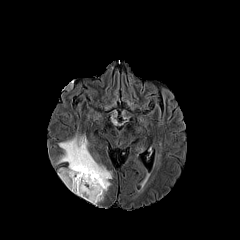
FLAIR MR.
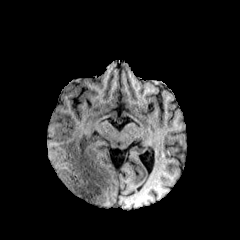
T1-weighted magnetic resonance.
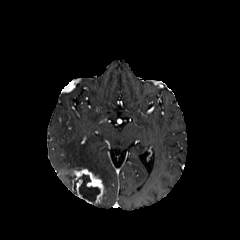
Post-contrast T1-weighted MR.
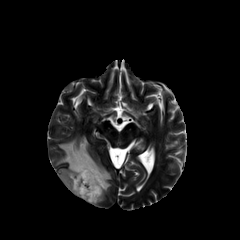
T2-weighted MRI.
240x240 px.
Enhancing tumor: [76, 179, 82, 198], [59, 168, 105, 203].
Non-enhancing tumor core: [70, 174, 99, 205].
Edema: [63, 175, 74, 189], [57, 135, 112, 191].